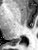
MRI slice
Segmented structures:
• posterior hippocampus: rect(14, 38, 21, 41)